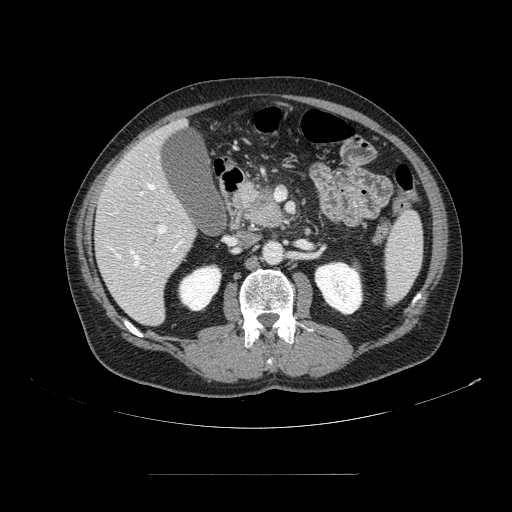 CT scan slice
{"pancreatic_tumor": ["region(254, 193, 272, 210)"], "pancreas": ["region(244, 184, 286, 228)"]}